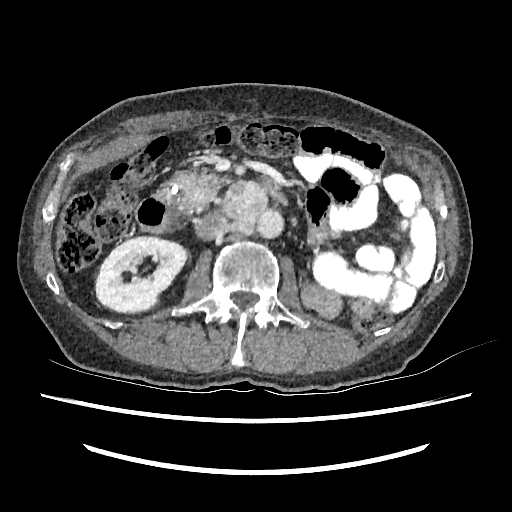

Computed tomography
Kidney: x1=96 y1=237 x2=185 y2=312.